Liver | CT scan slice | Image size 512x512 | Slice 579 of 647 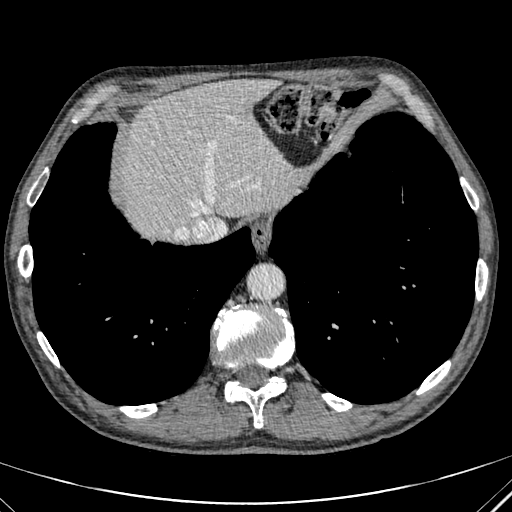

The liver is at rect(123, 80, 295, 237).